Brain; Slice 99 of 155
FLAIR MR image.
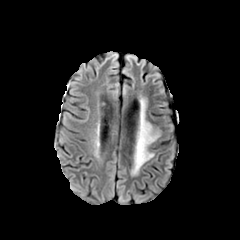
T1-weighted MR image.
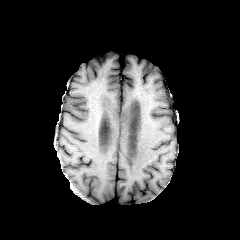
Post-contrast T1-weighted MR image.
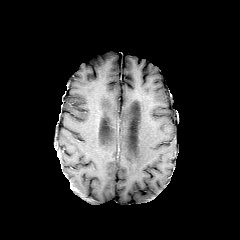
T2-weighted MR.
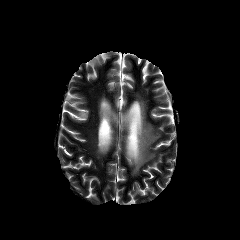
Annotated regions:
- edema: bbox(132, 98, 159, 174)